Slice 89/155
FLAIR MRI.
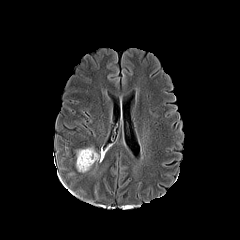
T1-weighted magnetic resonance.
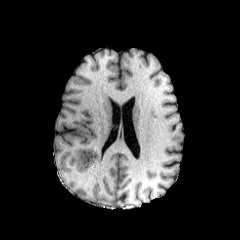
Post-contrast T1-weighted magnetic resonance.
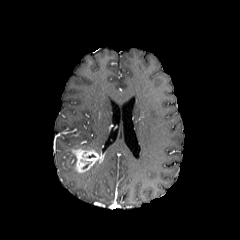
T2-weighted MRI.
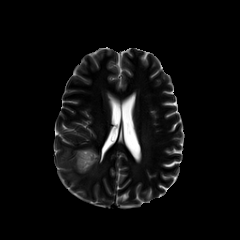
The enhancing tumor is at 72,148,104,173.